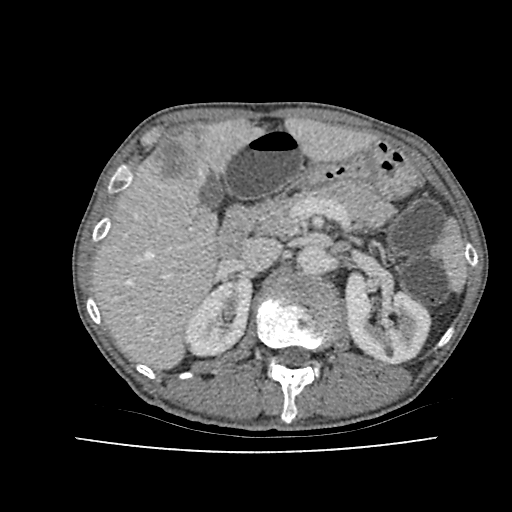

CT slice
{
  "liver": [
    "(95, 122, 258, 365)",
    "(288, 120, 369, 158)"
  ],
  "kidney": [
    "(186, 280, 250, 354)",
    "(346, 275, 429, 362)"
  ],
  "liver_lesion": [
    "(158, 130, 209, 180)"
  ]
}